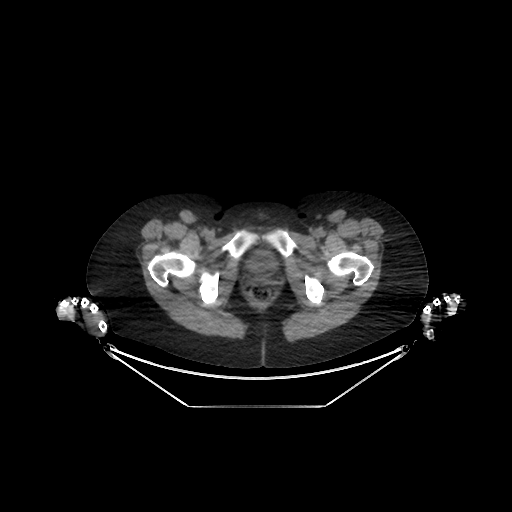

CT slice

The urinary bladder is bounded by 242,244,283,277.